FLAIR MR.
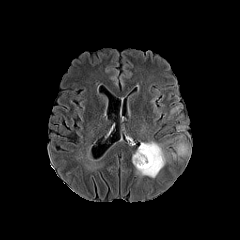
T1-weighted MR image.
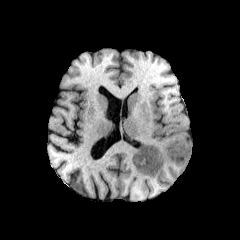
Post-contrast T1-weighted MR.
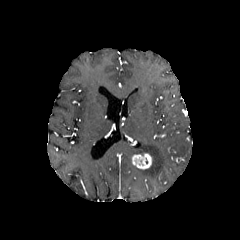
T2-weighted MR image.
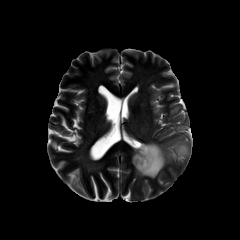
edema:
  - 173,140,189,156
  - 135,142,167,178
enhancing_tumor:
  - 132,154,151,169